240x240
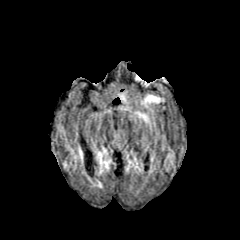
FLAIR magnetic resonance.
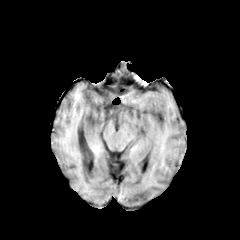
T1-weighted MR.
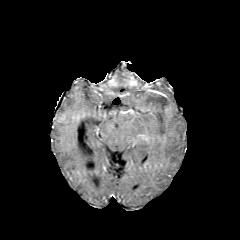
Post-contrast T1-weighted MR of the same slice.
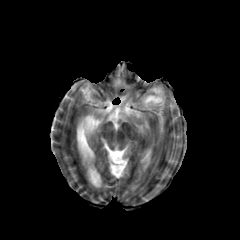
Same slice, T2-weighted MR.
{"edema": ["x1=144, y1=95, x2=160, y2=104"]}